CT image

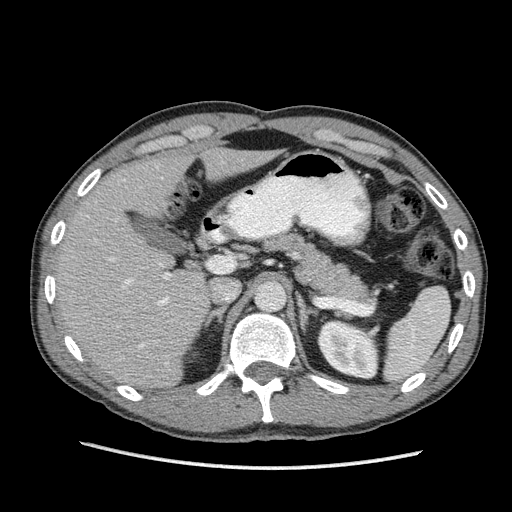
Liver at <bbox>51, 145, 286, 390</bbox>.
Kidney at <bbox>319, 322, 376, 377</bbox>.